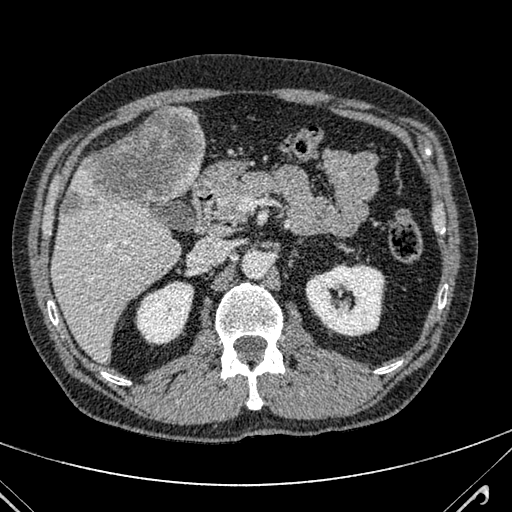 Abdomen | Computed tomography

Findings:
* liver: 50:156:179:361, 168:156:202:198, 169:108:196:122
* focal liver lesion: 60:189:94:215, 85:108:203:206